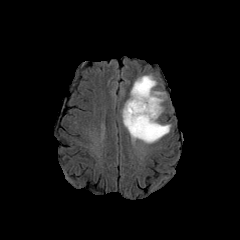
FLAIR MRI.
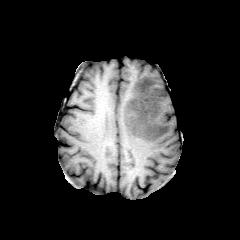
Same slice, T1-weighted magnetic resonance.
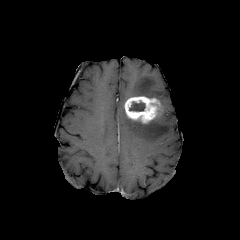
Post-contrast T1-weighted MR of the same slice.
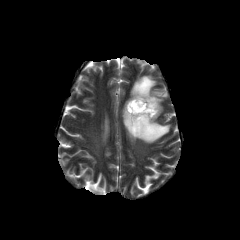
Same slice, T2-weighted MR.
Head
<segmentation>
  <enhancing_tumor>(124, 96, 162, 123)</enhancing_tumor>
  <non-enhancing_tumor_core>(129, 102, 144, 111)</non-enhancing_tumor_core>
  <edema>(122, 108, 171, 143), (130, 74, 165, 102)</edema>
</segmentation>